FLAIR MRI.
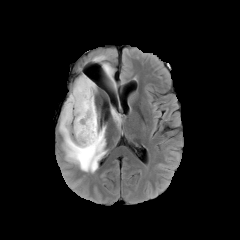
T1-weighted MR.
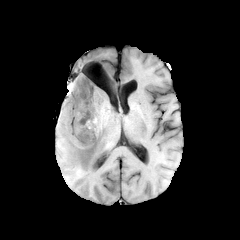
Post-contrast T1-weighted MRI.
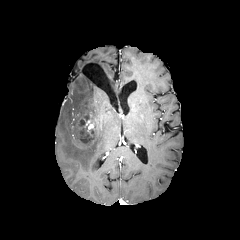
T2-weighted MRI.
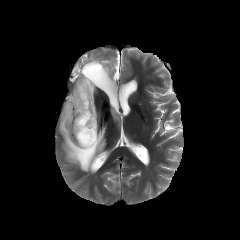
Brain
edema:
  - box=[59, 73, 106, 172]
  - box=[94, 56, 116, 88]
  - box=[111, 108, 121, 122]
non-enhancing_tumor_core:
  - box=[79, 112, 93, 143]
enhancing_tumor:
  - box=[86, 120, 93, 131]